FLAIR MR image.
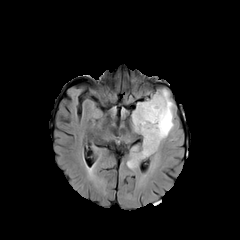
T1-weighted MRI.
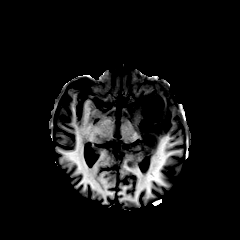
Post-contrast T1-weighted MR image.
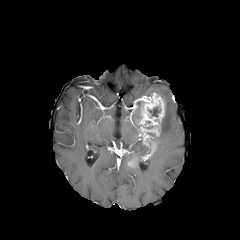
T2-weighted magnetic resonance.
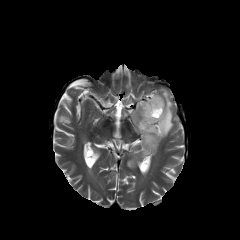
Brain, 240x240 px
Enhancing tumor — x1=137, y1=93, x2=165, y2=145.
Edema — x1=150, y1=89, x2=174, y2=143; x1=132, y1=110, x2=139, y2=131.
Non-enhancing tumor core — x1=149, y1=107, x2=160, y2=117.